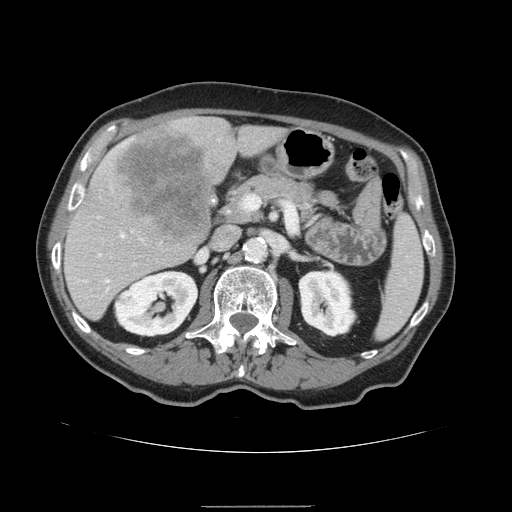
Abdomen; CT
spleen:
  - region(377, 217, 423, 338)